CT scan slice | Image width 393 mm
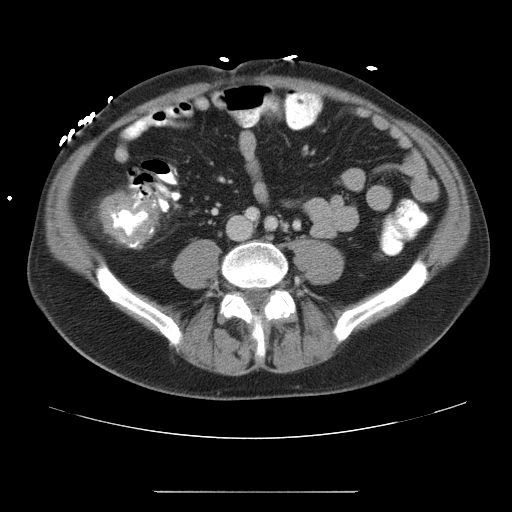

<segmentation>
  <colon_tumor>bbox(100, 194, 157, 241)</colon_tumor>
</segmentation>